CT, Liver, 512x512 px, Field of view 400x400 mm, Slice 509/629
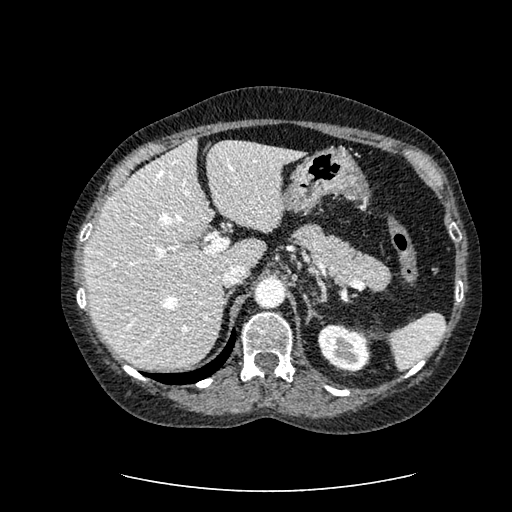

Kidney at box=[319, 325, 368, 370].
Liver at box=[206, 140, 307, 230]; box=[84, 138, 264, 367].